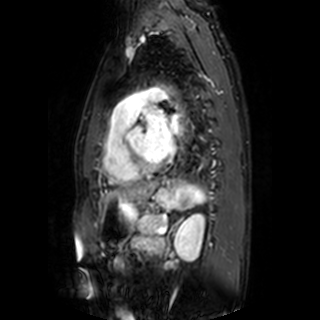
MRI slice. 320x320.
Left atrium at region(170, 113, 180, 132); region(142, 108, 171, 160).